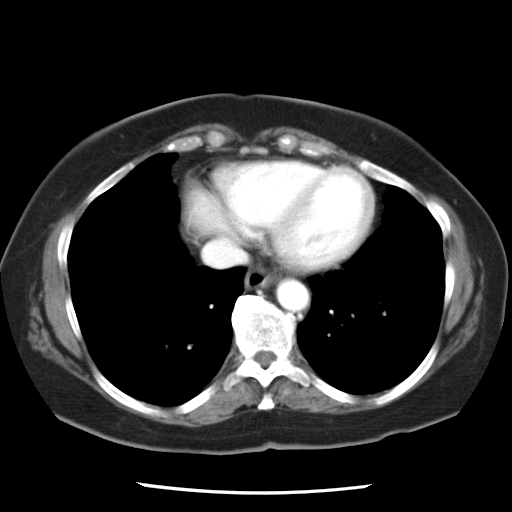

512x512 px. CT scan slice. Abdomen.
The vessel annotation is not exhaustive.
hepatic vessel: [x1=207, y1=240, x2=238, y2=263]